FLAIR MRI.
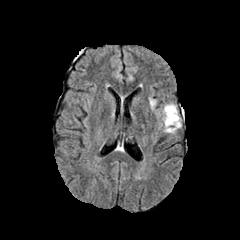
T1-weighted MR.
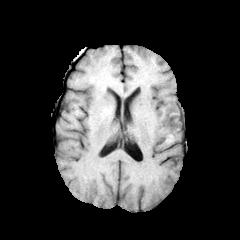
Post-contrast T1-weighted MRI.
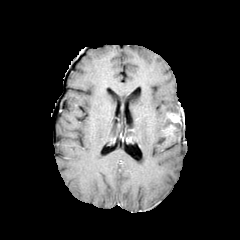
T2-weighted MR.
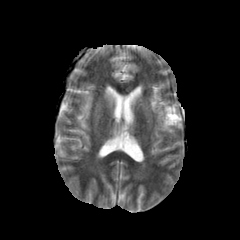
Enhancing tumor at bbox=[167, 113, 180, 123].
Non-enhancing tumor core at bbox=[166, 110, 179, 126]; bbox=[163, 128, 175, 136].
Edema at bbox=[149, 98, 156, 112]; bbox=[155, 101, 181, 136].